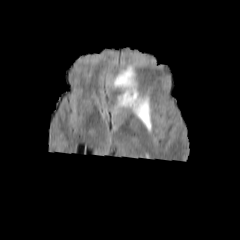
FLAIR MRI.
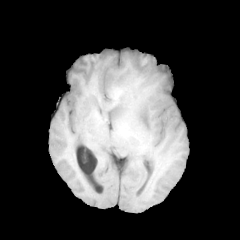
T1-weighted MRI.
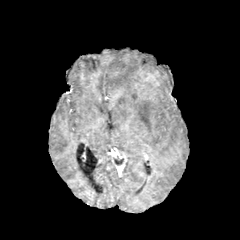
Same slice, post-contrast T1-weighted magnetic resonance.
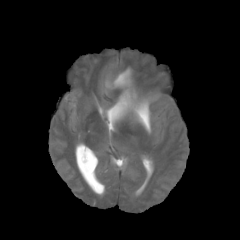
T2-weighted MR.
Brain
- edema: x1=107, y1=67, x2=158, y2=130